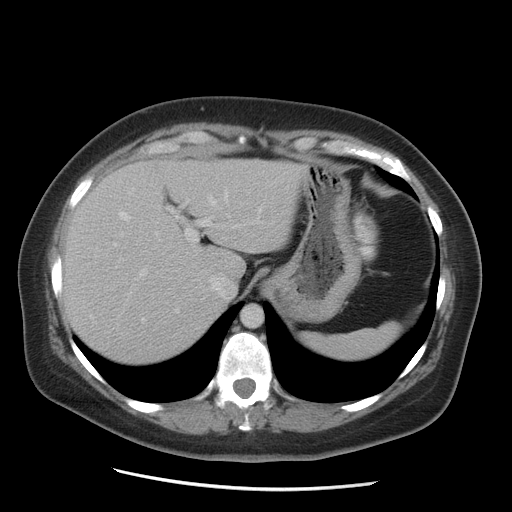
CT scan slice. Abdomen. 512x512 px. * liver: 61,159,303,362